Slice 110 of 155.
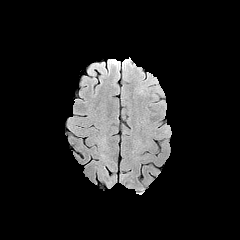
FLAIR MR.
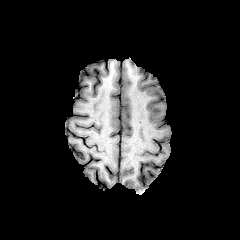
Same slice, T1-weighted MR image.
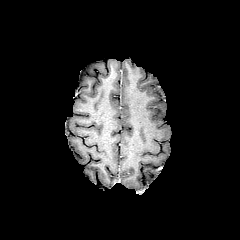
Same slice, post-contrast T1-weighted MR image.
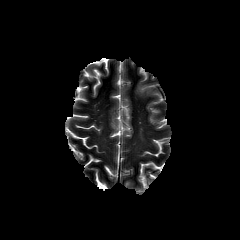
T2-weighted MRI.
Edema — 139:83:151:93.